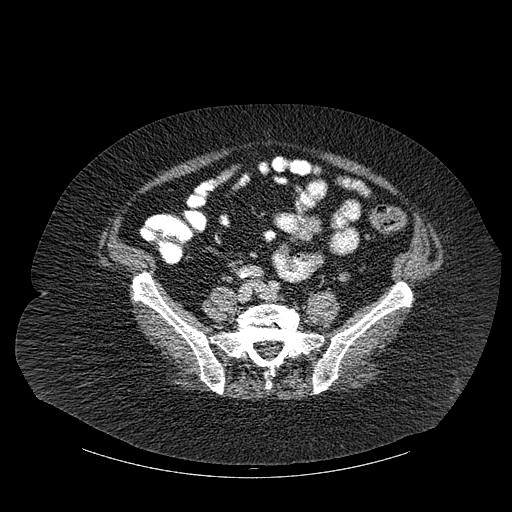

CT slice

Annotated regions:
• bone: x1=313, y1=282, x2=412, y2=393; x1=132, y1=272, x2=323, y2=393